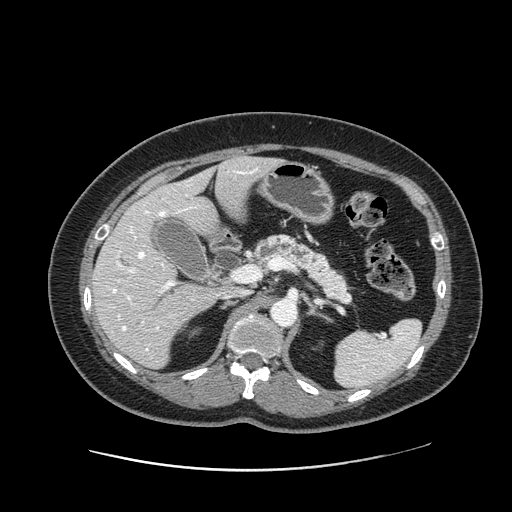 Computed tomography.

• pancreas: (x1=256, y1=235, x2=349, y2=302)